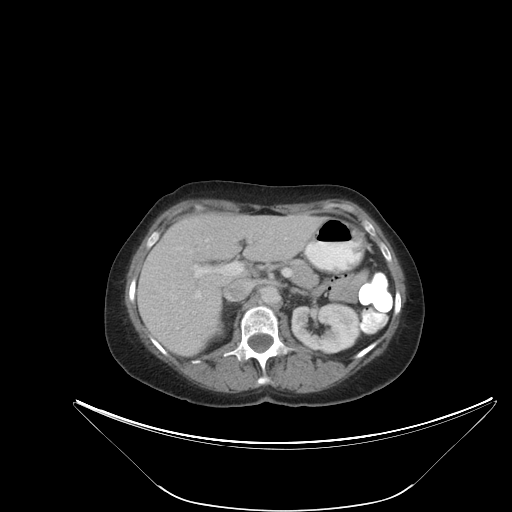 CT slice, Liver
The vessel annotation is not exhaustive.
hepatic_vessel:
  - (x1=231, y1=273, x2=233, y2=274)
  - (x1=195, y1=265, x2=199, y2=276)
  - (x1=197, y1=292, x2=200, y2=296)